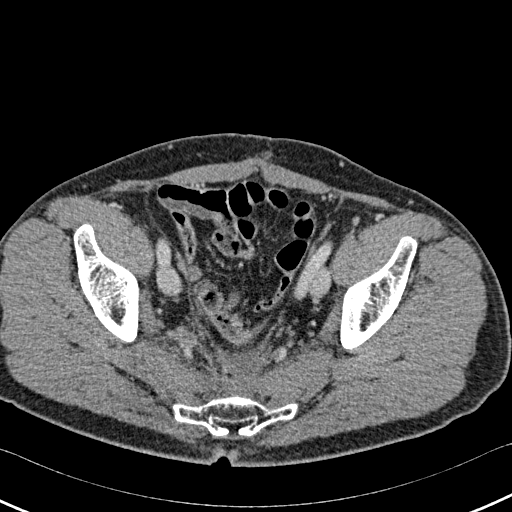

CT image
bone:
  - x1=173, y1=396, x2=297, y2=440
  - x1=74, y1=224, x2=138, y2=341
  - x1=340, y1=236, x2=416, y2=348